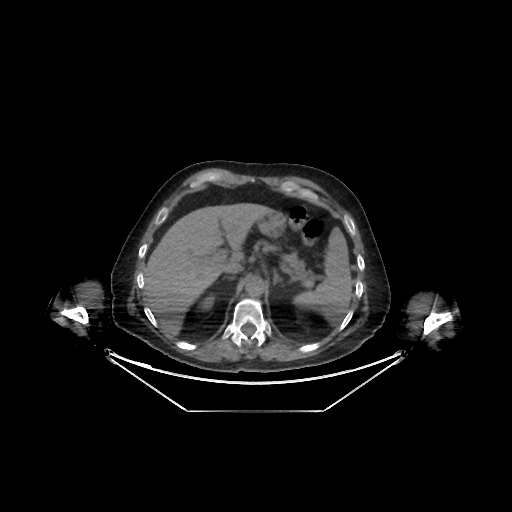
CT
liver: 141:203:273:334 | kidney: 199:291:218:311